FLAIR MRI.
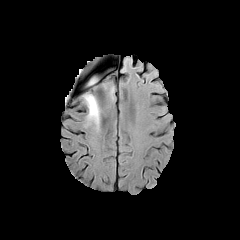
T1-weighted magnetic resonance.
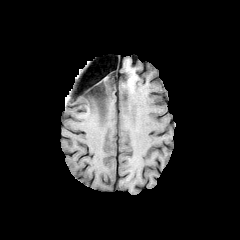
Post-contrast T1-weighted MR.
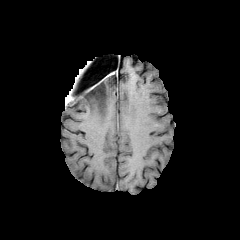
T2-weighted MRI.
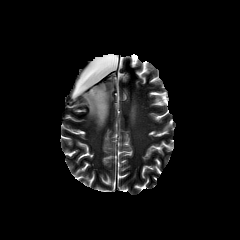
Head.
<segmentation>
  <non-enhancing_tumor_core>(x1=83, y1=79, x2=107, y2=113)</non-enhancing_tumor_core>
  <edema>(x1=98, y1=90, x2=108, y2=113), (x1=82, y1=94, x2=105, y2=129)</edema>
</segmentation>